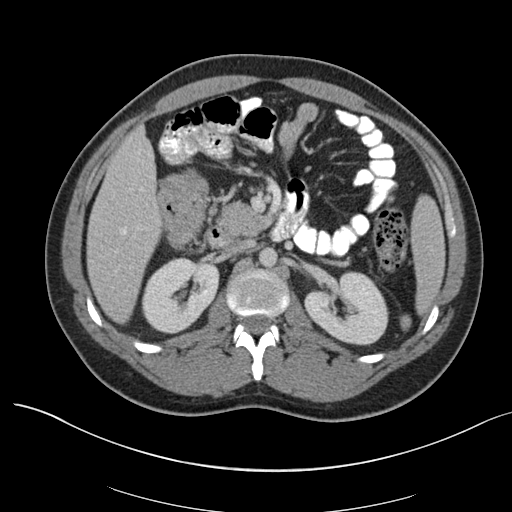

CT scan slice. {
  "colon_tumor": [
    {"x1": 158, "y1": 172, "x2": 207, "y2": 248}
  ]
}